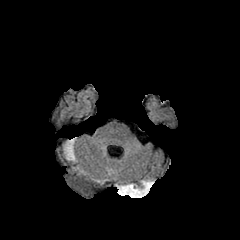
FLAIR MR image.
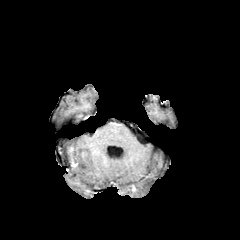
T1-weighted MR image.
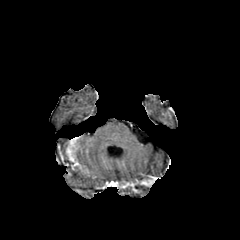
Post-contrast T1-weighted MR.
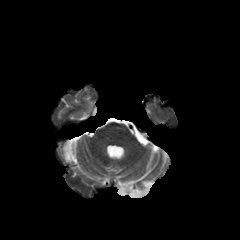
Same slice, T2-weighted MRI.
240x240 px
The enhancing tumor is bounded by x1=118 y1=182 x2=137 y2=191. The non-enhancing tumor core appears at x1=114 y1=182 x2=131 y2=194. The edema lies within x1=121 y1=182 x2=151 y2=197.